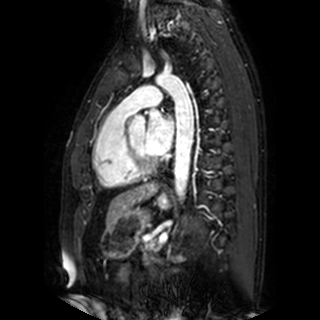

MR.

left atrium: 145 109 174 154